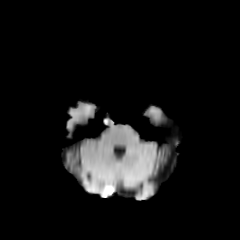
FLAIR magnetic resonance.
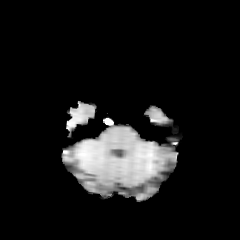
T1-weighted MRI.
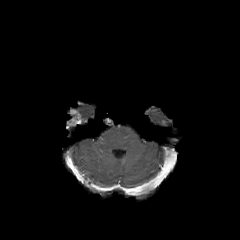
Same slice, post-contrast T1-weighted MRI.
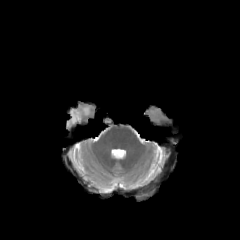
T2-weighted MRI of the same slice.
240x240.
• enhancing tumor: 66, 109, 81, 127